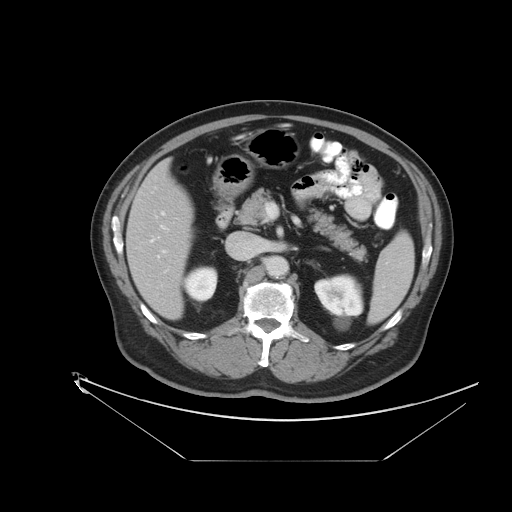
Image size 512x512 | Computed tomography | Liver
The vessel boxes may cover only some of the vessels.
5 hepatic vessel regions appear at bbox(162, 250, 165, 252); bbox(160, 225, 167, 229); bbox(151, 237, 158, 241); bbox(161, 212, 164, 214); bbox(157, 255, 159, 257).